FLAIR MR image.
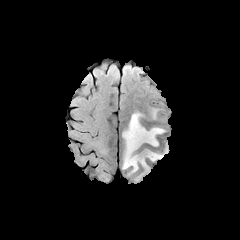
T1-weighted MR.
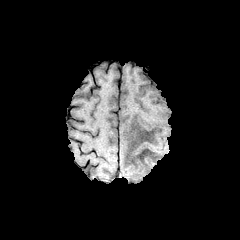
Post-contrast T1-weighted MR image.
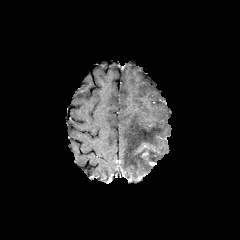
T2-weighted MR.
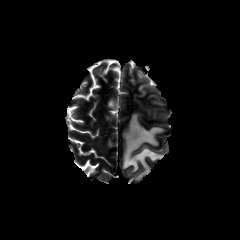
Image size 240x240.
Annotated regions:
- edema: 123 113 163 173, 146 150 164 161
- non-enhancing tumor core: 139 148 150 158